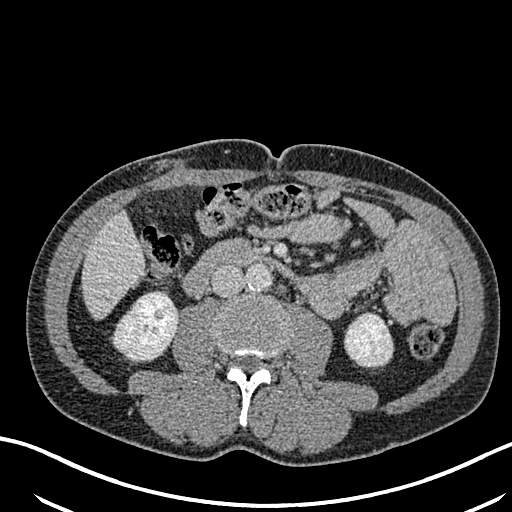

CT image | Image size 512x512 | Liver
<segmentation>
  <liver>left=82, top=211, right=143, bottom=318</liver>
  <kidney>left=115, top=292, right=177, bottom=359; left=345, top=314, right=392, bottom=365</kidney>
</segmentation>